CT scan slice; Slice 397/540; Liver
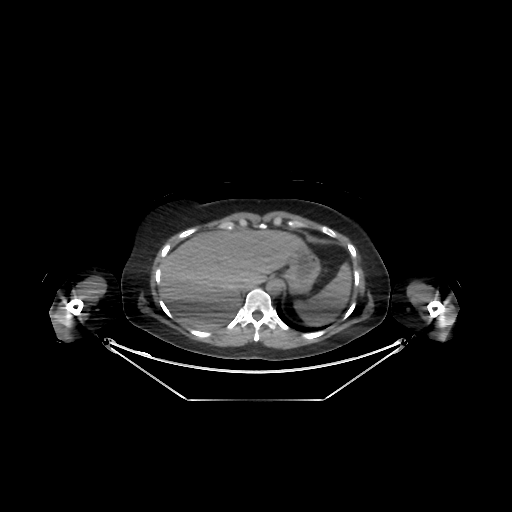
liver:
  - [158, 224, 306, 340]